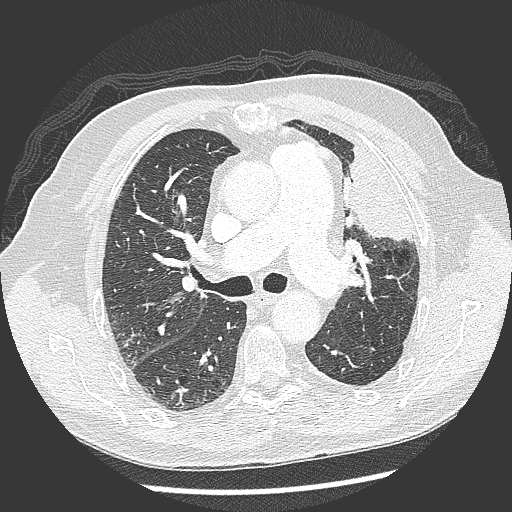 512x512 | CT
The lung tumor appears at (left=344, top=145, right=413, bottom=242).